512x512; CT image
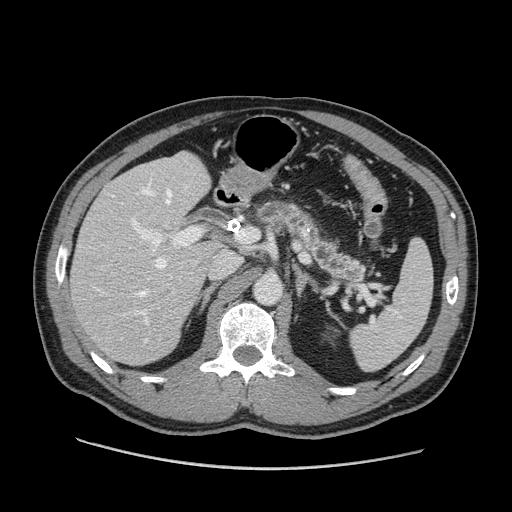

<segmentation>
  <pancreas>bbox(252, 199, 368, 284)</pancreas>
</segmentation>